240x240; Head
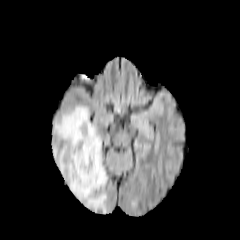
FLAIR MR image.
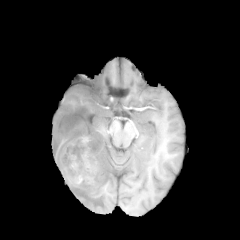
T1-weighted magnetic resonance of the same slice.
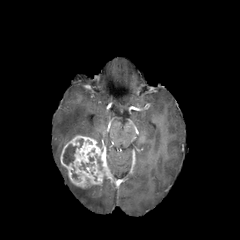
Post-contrast T1-weighted MR of the same slice.
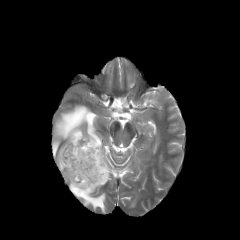
T2-weighted magnetic resonance.
Enhancing tumor: bounding box 60 135 108 188.
Edema: bounding box 52 104 108 213.
Non-enhancing tumor core: bounding box 62 144 77 165.